CT scan slice. Image width 405 mm.

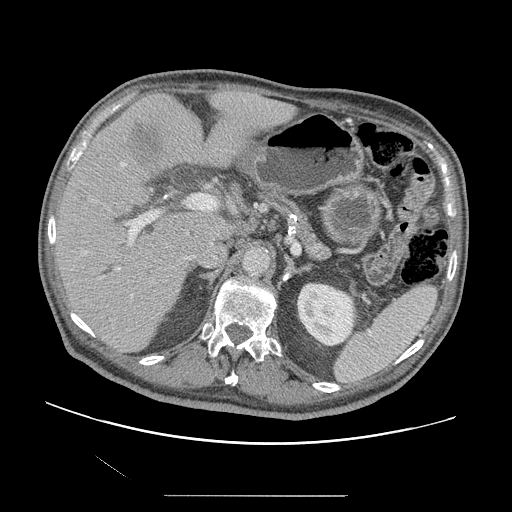
The pancreas appears at l=254, t=189, r=331, b=261.